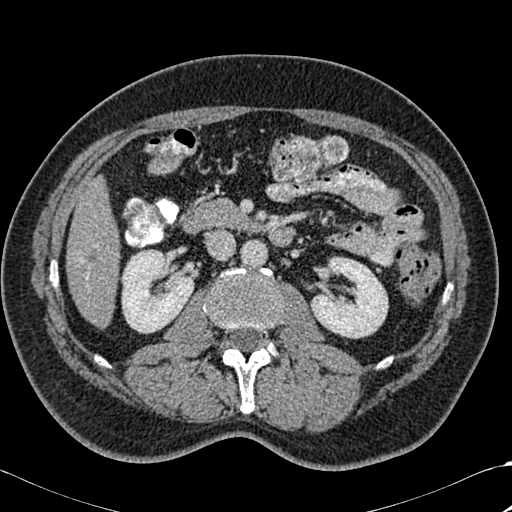 CT scan slice
The hepatic lesion is located at [83, 252, 101, 261]. The liver is at [67, 177, 118, 326]. 2 kidney regions are bounded by [311, 257, 387, 337], [122, 250, 193, 332]. 2 bone regions are located at [203, 268, 281, 333], [222, 338, 275, 413].